FLAIR magnetic resonance.
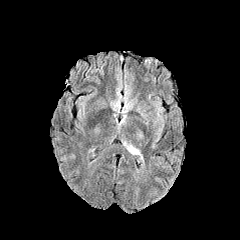
T1-weighted magnetic resonance.
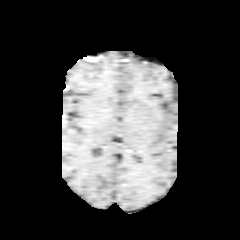
Post-contrast T1-weighted magnetic resonance.
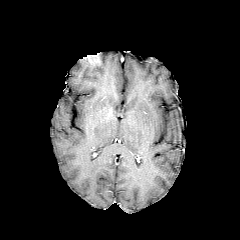
T2-weighted MR.
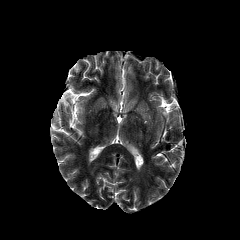
Edema — <box>123,140,142,159</box>, <box>110,73,136,131</box>, <box>153,102,163,117</box>, <box>136,106,148,124</box>.